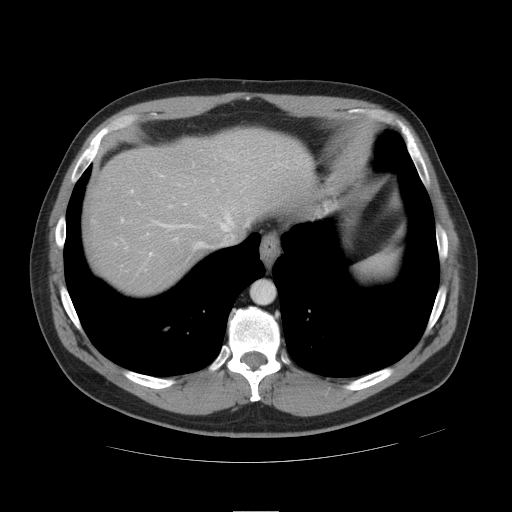 Liver; CT scan slice
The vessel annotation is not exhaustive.
3 hepatic vessel regions are located at box(149, 252, 152, 255); box(196, 242, 204, 246); box(221, 214, 232, 230).